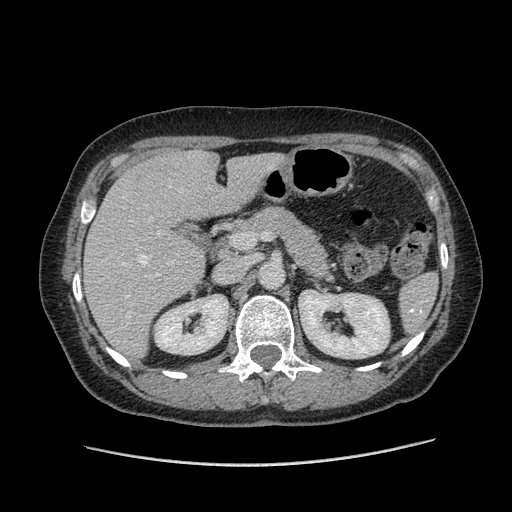

Liver. CT image.

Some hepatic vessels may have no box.
Hepatic vessel: bounding box <box>157,232,159,235</box>, <box>169,262,172,264</box>, <box>149,218,151,220</box>.